Slice 36 of 42 | Medial temporal lobe | MR

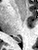

Posterior hippocampus: left=14, top=39, right=21, bottom=42.